240x240
FLAIR MRI.
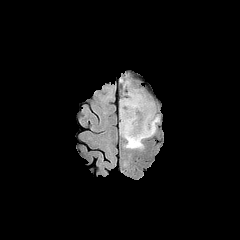
T1-weighted MR.
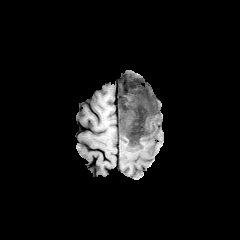
Post-contrast T1-weighted magnetic resonance.
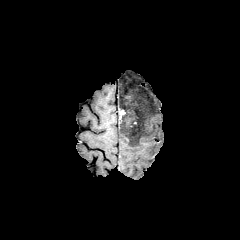
T2-weighted magnetic resonance.
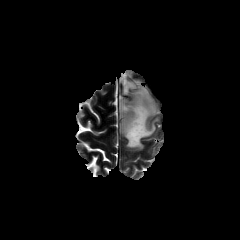
Edema = [146, 116, 151, 130], [119, 93, 127, 112], [124, 78, 160, 150].
Non-enhancing tumor core = [120, 83, 155, 149].